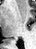

MRI

{
  "posterior_hippocampus": [
    "rect(8, 41, 10, 43)"
  ]
}